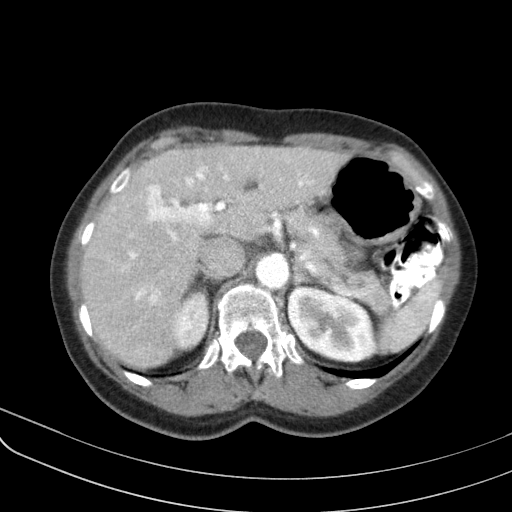

CT image
pancreas:
  - (285,209,384,310)